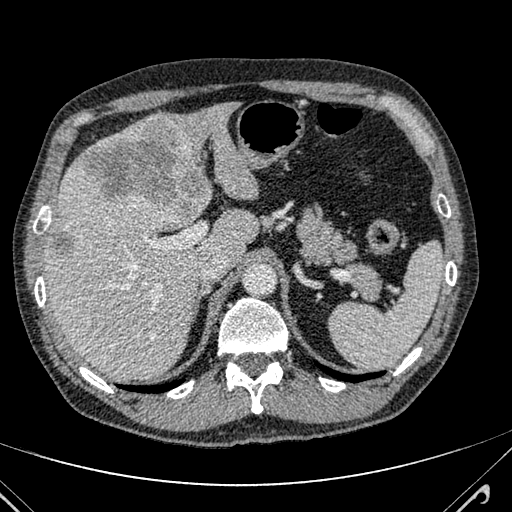 Liver, CT image, 512x512
liver:
  - rect(94, 122, 144, 145)
  - rect(157, 103, 258, 198)
  - rect(47, 155, 256, 378)
focal_liver_lesion:
  - rect(49, 234, 73, 255)
  - rect(81, 118, 208, 214)